512x512 px; Slice index 68; CT scan slice 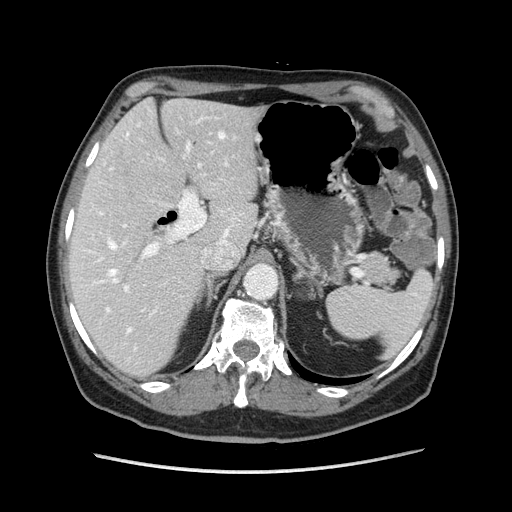

Pancreas = box(362, 255, 397, 285).